FLAIR MR image.
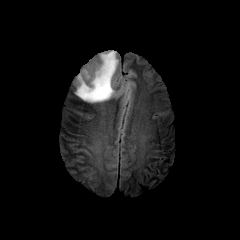
T1-weighted magnetic resonance.
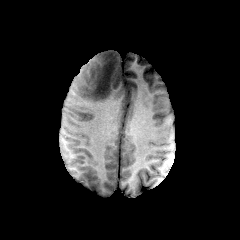
Post-contrast T1-weighted MR image.
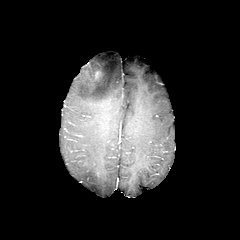
T2-weighted magnetic resonance.
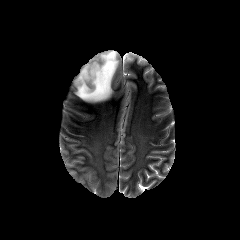
Brain.
The non-enhancing tumor core is at 85:60:108:82. The edema is at 75:50:128:102.